Slice 44 of 155; 240x240
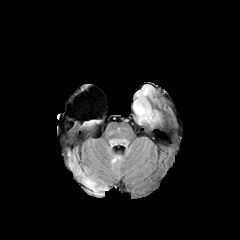
FLAIR magnetic resonance.
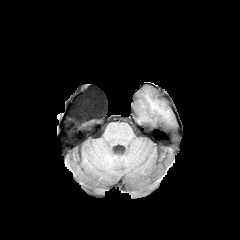
T1-weighted MRI of the same slice.
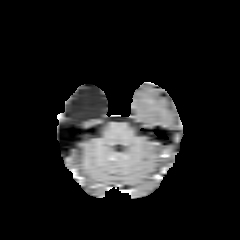
Post-contrast T1-weighted MRI.
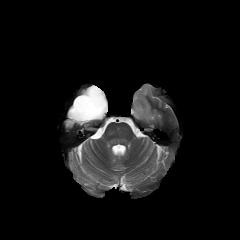
T2-weighted MR image.
Edema — (85, 174, 95, 187), (135, 104, 151, 119).